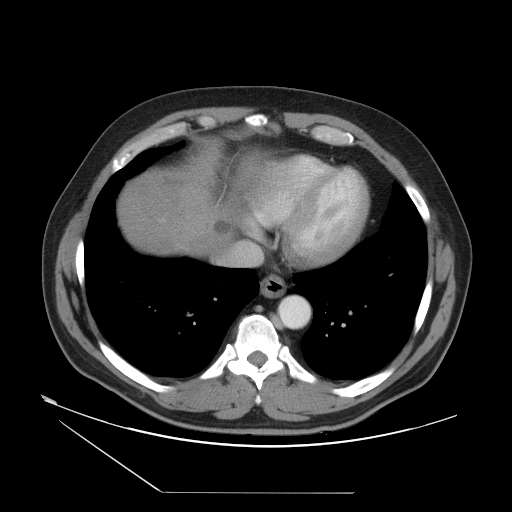

CT image; Abdomen
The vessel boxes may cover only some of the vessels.
<segmentation>
  <liver_tumor>left=217, top=218, right=227, bottom=237</liver_tumor>
  <hepatic_vessel>left=261, top=199, right=264, bottom=200</hepatic_vessel>
</segmentation>